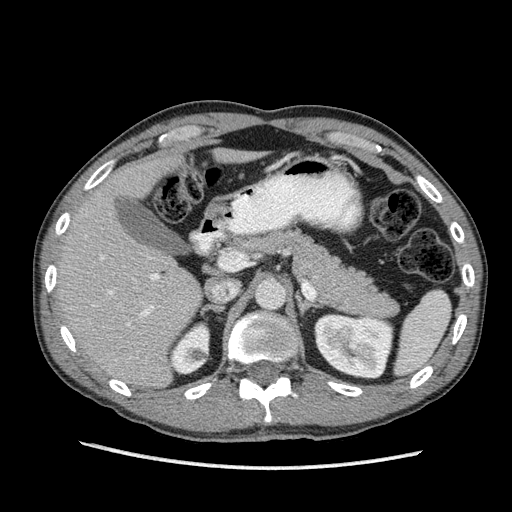 512x512 | Liver | CT image
Kidney at region(173, 326, 208, 372); region(316, 315, 391, 377).
Liver at region(53, 152, 204, 390); region(212, 147, 255, 163).